CT, Pelvis, Slice 111 of 537, 512x512
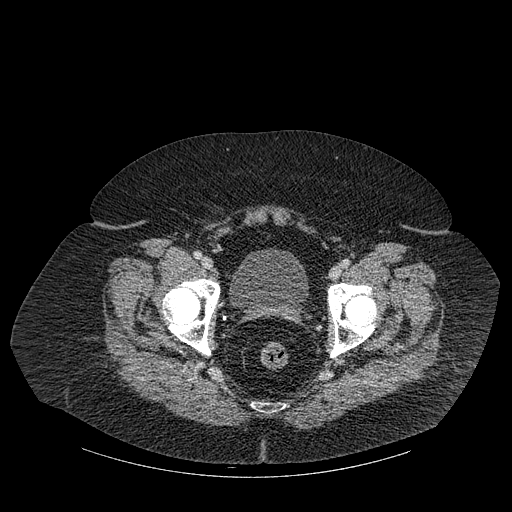 Bone: {"x1": 328, "y1": 283, "x2": 376, "y2": 357}, {"x1": 251, "y1": 403, "x2": 275, "y2": 411}, {"x1": 162, "y1": 279, "x2": 219, "y2": 355}.
Urinary bladder: {"x1": 230, "y1": 248, "x2": 309, "y2": 321}.